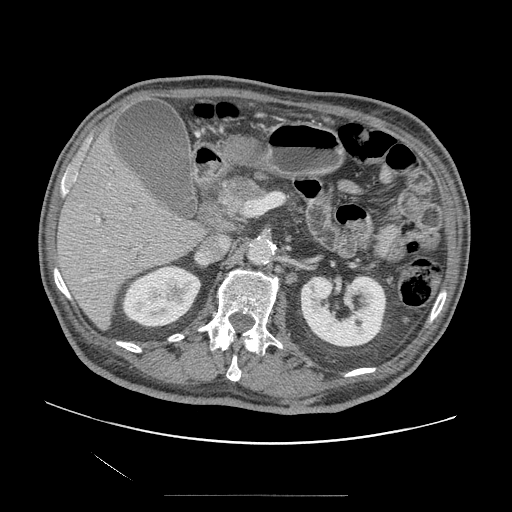 CT slice

The pancreatic tumor is located at box(230, 178, 261, 198). The pancreas is at box(218, 175, 264, 216).